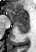
MR | Hippocampus

Segmented structures:
* anterior hippocampus: 7, 8, 29, 24
* posterior hippocampus: 17, 25, 29, 33